35x47, MR, Medial temporal lobe, Image width 35 mm

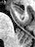

Anterior hippocampus at l=11, t=5, r=24, b=14.